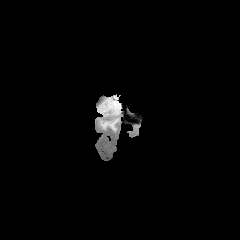
FLAIR MR image.
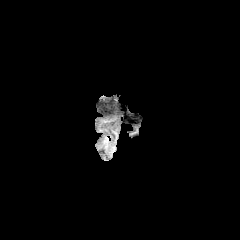
Same slice, T1-weighted magnetic resonance.
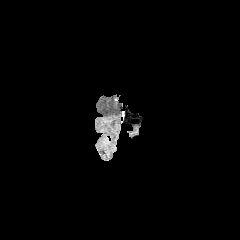
Post-contrast T1-weighted MR image.
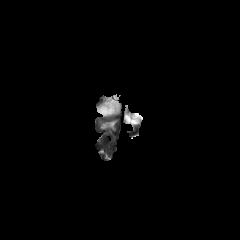
T2-weighted MR.
Brain.
Non-enhancing tumor core at x1=102, y1=120, x2=115, y2=127.
Edema at x1=98, y1=98, x2=119, y2=122.